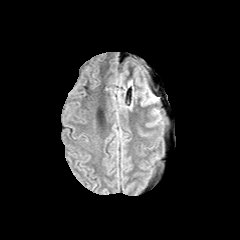
FLAIR magnetic resonance.
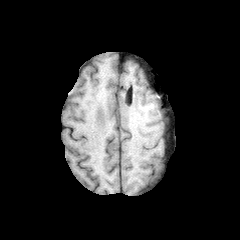
T1-weighted MRI of the same slice.
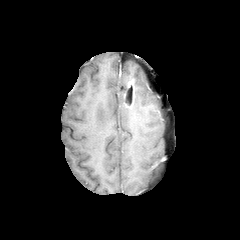
Post-contrast T1-weighted MRI.
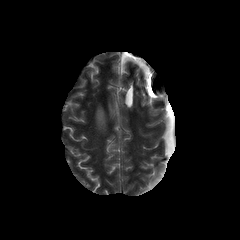
T2-weighted MRI.
Image size 240x240; Head
edema:
  - box(140, 81, 154, 105)